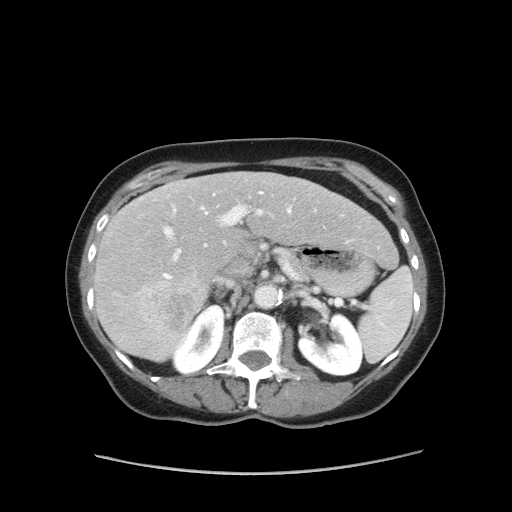
Liver | 512x512 | CT slice
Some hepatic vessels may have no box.
<segmentation>
  <liver_tumor>rect(129, 275, 206, 340)</liver_tumor>
  <hepatic_vessel>rect(260, 192, 262, 193); rect(164, 273, 169, 274); rect(203, 243, 206, 246); rect(170, 248, 180, 261); rect(172, 205, 175, 213); rect(223, 241, 226, 245); rect(192, 267, 195, 275); rect(278, 251, 291, 268); rect(213, 192, 217, 196); rect(216, 201, 272, 226); rect(346, 239, 352, 242); rect(261, 245, 264, 248); rect(285, 198, 294, 214); rect(163, 226, 174, 246); rect(201, 206, 207, 213)</hepatic_vessel>
</segmentation>